Slice index 46 | Image width 240 mm
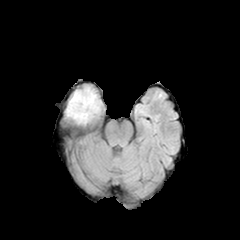
FLAIR MR.
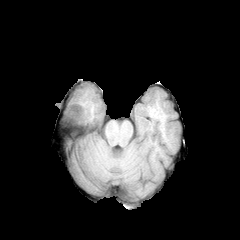
T1-weighted MRI.
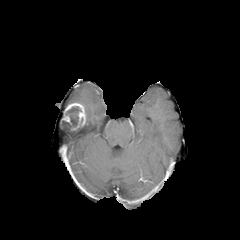
Post-contrast T1-weighted MR.
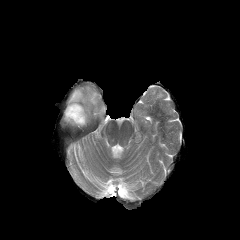
T2-weighted MR image.
Enhancing tumor: bounding box 59 103 86 131.
Edema: bounding box 68 86 102 124.
Non-enhancing tumor core: bounding box 66 107 79 126.